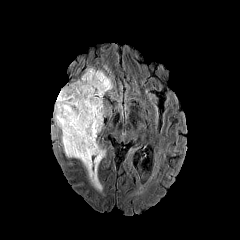
FLAIR magnetic resonance.
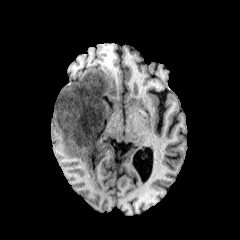
T1-weighted MRI.
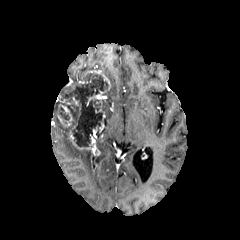
Post-contrast T1-weighted MR.
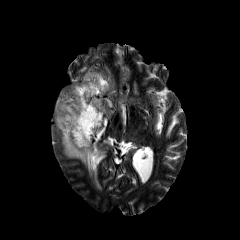
T2-weighted MRI of the same slice.
2 non-enhancing tumor core regions are located at (left=53, top=71, right=110, bottom=148), (left=63, top=135, right=73, bottom=145). The edema lies within (left=53, top=117, right=105, bottom=190). 4 enhancing tumor regions appear at (left=85, top=137, right=99, bottom=154), (left=93, top=91, right=104, bottom=99), (left=68, top=131, right=77, bottom=146), (left=58, top=105, right=73, bottom=127).